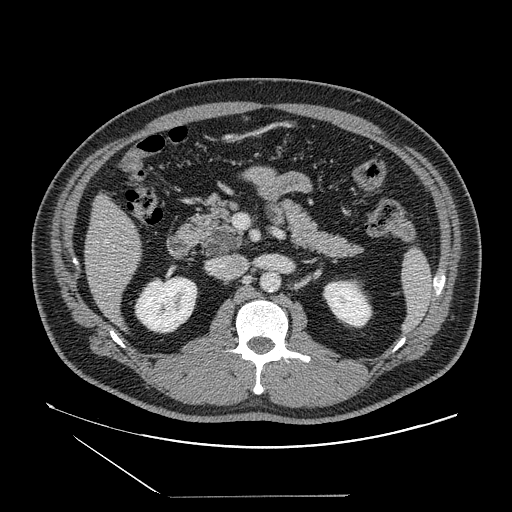 512x512, CT slice

pancreas:
  - region(264, 199, 362, 260)
  - region(189, 199, 245, 256)
pancreatic_tumor:
  - region(206, 228, 237, 255)